Brain.
FLAIR MR image.
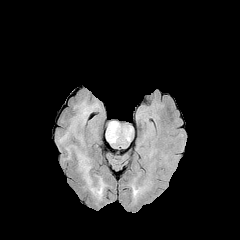
T1-weighted MR.
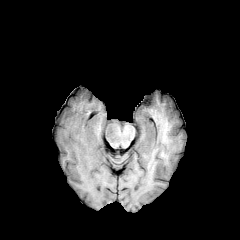
Post-contrast T1-weighted MR.
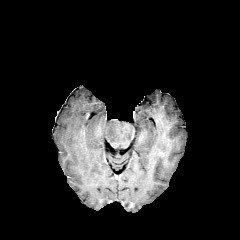
T2-weighted MR.
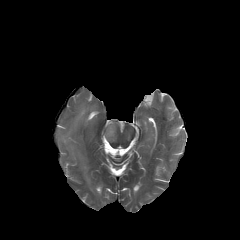
edema: (58, 99, 97, 142), (73, 147, 105, 199)